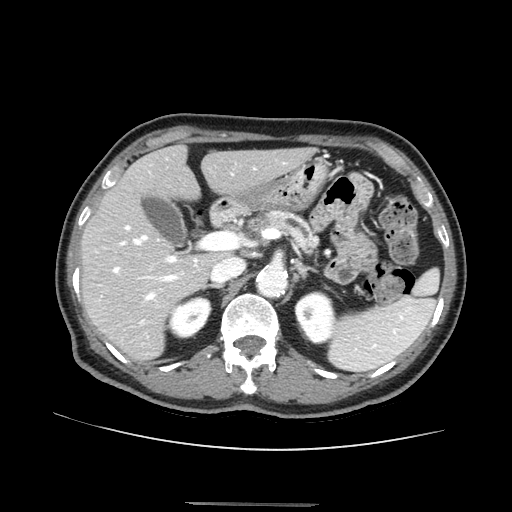
Abdomen; CT slice

Pancreas — (left=261, top=211, right=316, bottom=253).
Pancreatic tumor — (left=256, top=215, right=270, bottom=229).